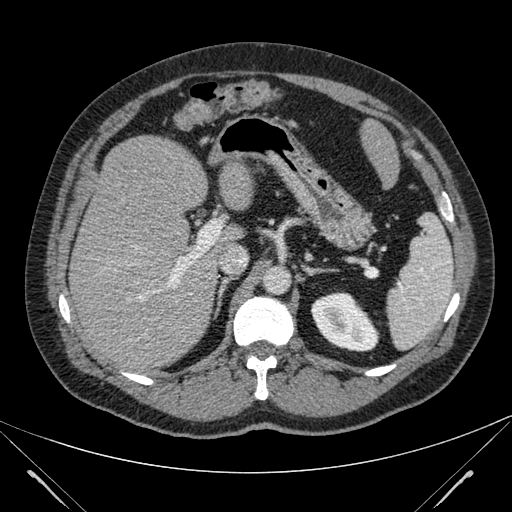 Abdomen, CT scan slice, Image size 512x512
{
  "liver": [
    "220, 160, 252, 209",
    "361, 119, 399, 189",
    "61, 136, 238, 376"
  ],
  "kidney": [
    "312, 293, 377, 350"
  ]
}